CT scan slice. 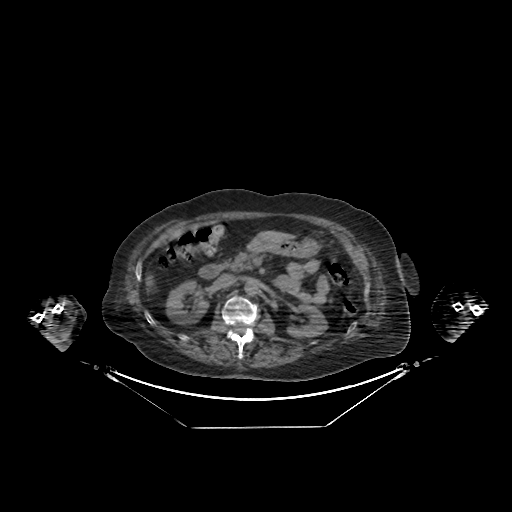

Kidney at [x1=166, y1=280, x2=208, y2=324], [x1=287, y1=304, x2=327, y2=338].
Liver at [x1=145, y1=274, x2=156, y2=294], [x1=249, y1=230, x2=293, y2=244].